Abdomen | Image size 512x512 | Slice 128 of 164 | Computed tomography

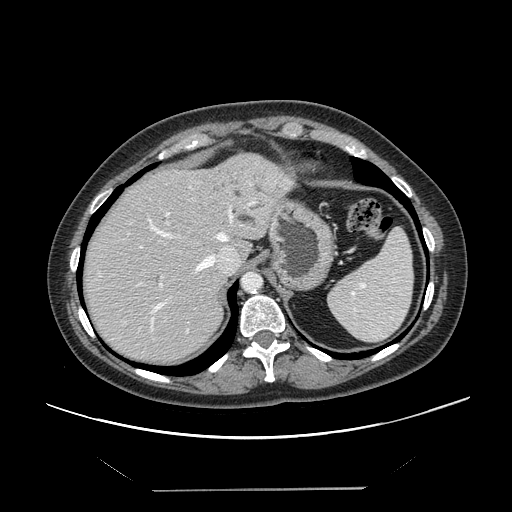

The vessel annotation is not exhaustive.
13 hepatic vessel regions are bounded by (194, 232, 239, 273), (150, 301, 166, 321), (148, 217, 175, 237), (140, 246, 141, 247), (164, 212, 169, 215), (265, 176, 276, 186), (226, 204, 242, 226), (245, 181, 251, 187), (245, 196, 256, 207), (98, 273, 100, 276), (159, 282, 162, 287), (142, 317, 146, 318), (161, 275, 163, 277).